Computed tomography 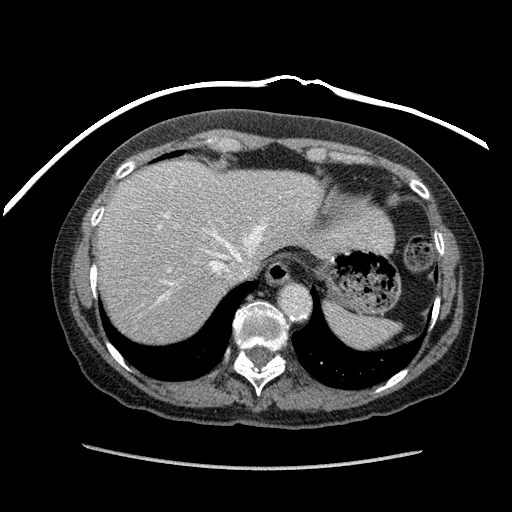

Annotated regions:
• liver: bbox(96, 161, 392, 345)